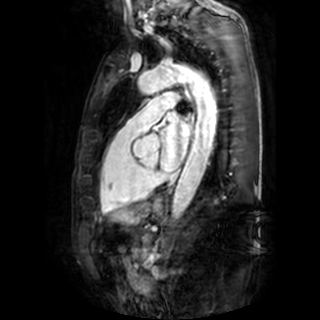 MR. Cardiac. 320x320.

The left atrium appears at bbox=[160, 112, 188, 171].